Abdomen. CT. Slice 57 of 127. 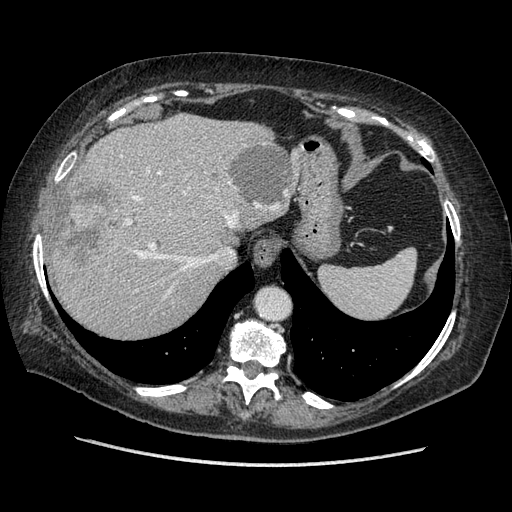
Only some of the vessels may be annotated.
5 hepatic vessel regions appear at (x1=158, y1=171, x2=160, y2=173), (x1=127, y1=219, x2=131, y2=223), (x1=139, y1=243, x2=215, y2=267), (x1=225, y1=212, x2=235, y2=225), (x1=133, y1=197, x2=139, y2=199). The liver tumor is bounded by (x1=53, y1=182, x2=126, y2=267).